Image width 344 mm; CT 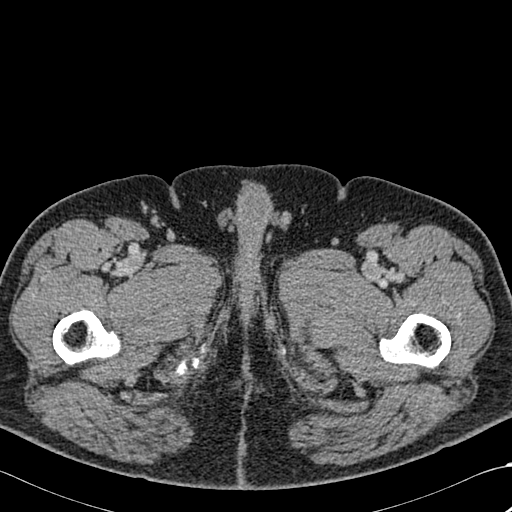 Bone at [177,362,185,373], [380,313,450,367], [53,310,119,364].